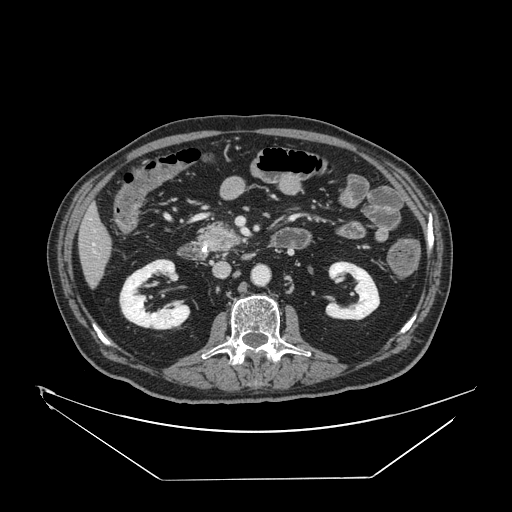
CT
The pancreas lies within (190, 219, 244, 261). The pancreatic tumor lies within (204, 226, 237, 249).